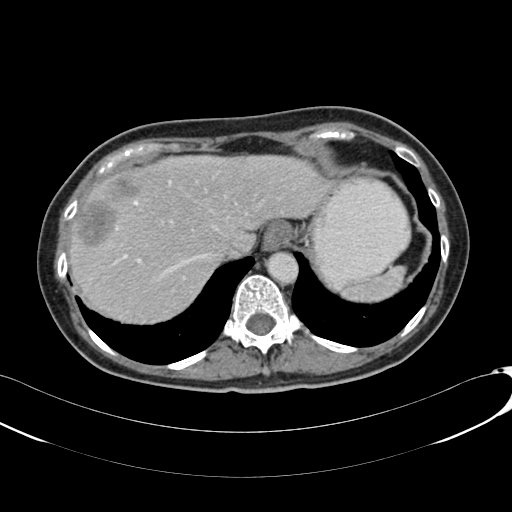 Liver, Computed tomography

{
  "liver": [
    "(70, 155, 321, 321)"
  ],
  "liver_lesion": [
    "(76, 200, 119, 247)",
    "(101, 176, 139, 201)"
  ]
}